Image size 512x512 | Field of view 309x309 mm | Chest | CT image
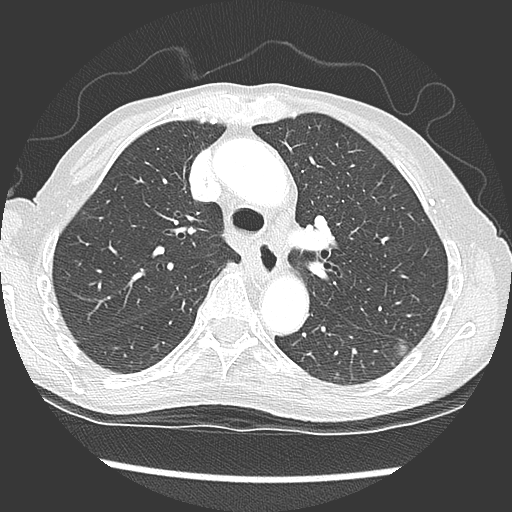
<segmentation>
  <lung_tumor>x1=394, y1=341, x2=408, y2=356</lung_tumor>
</segmentation>